Slice 89 of 155 | Head
FLAIR magnetic resonance.
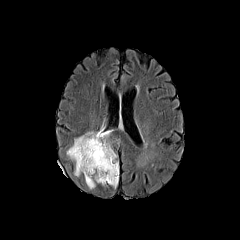
T1-weighted MR.
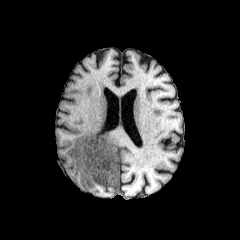
Post-contrast T1-weighted MRI.
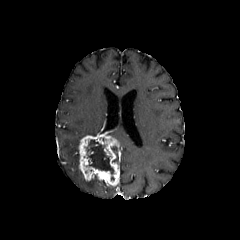
T2-weighted MR.
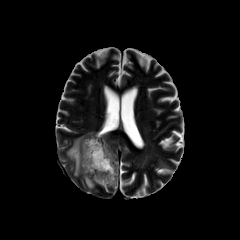
The enhancing tumor is at (left=78, top=128, right=119, bottom=186). The non-enhancing tumor core lies within (left=86, top=139, right=114, bottom=180). 2 edema regions are bounded by (left=66, top=131, right=96, bottom=175), (left=86, top=177, right=94, bottom=189).